FLAIR MRI.
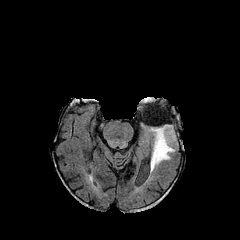
T1-weighted magnetic resonance.
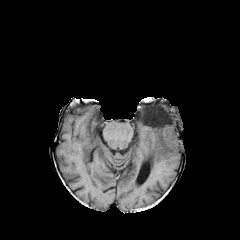
Post-contrast T1-weighted MR image.
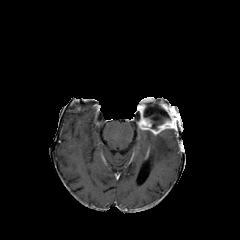
T2-weighted MR image.
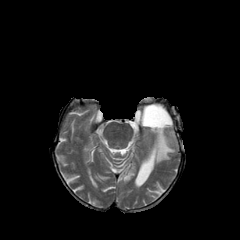
The enhancing tumor is located at l=140, t=121, r=173, b=133. The non-enhancing tumor core is at l=138, t=102, r=180, b=136. The edema is located at l=145, t=131, r=178, b=173.